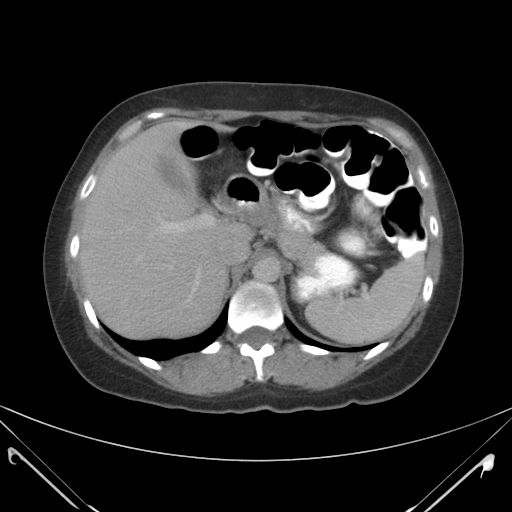

CT image. • spleen: [x1=306, y1=258, x2=423, y2=342]